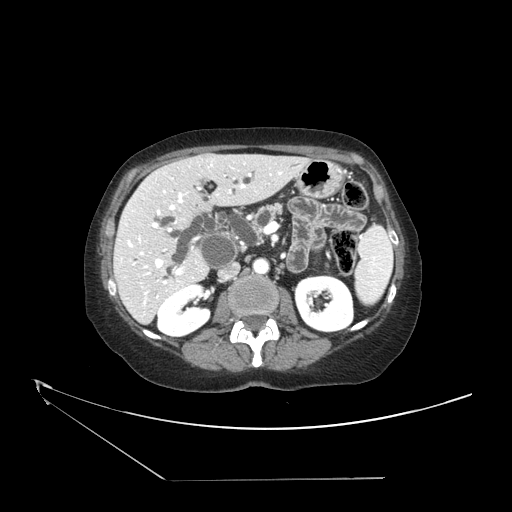 CT scan slice
Pancreas — 253, 204, 281, 228.